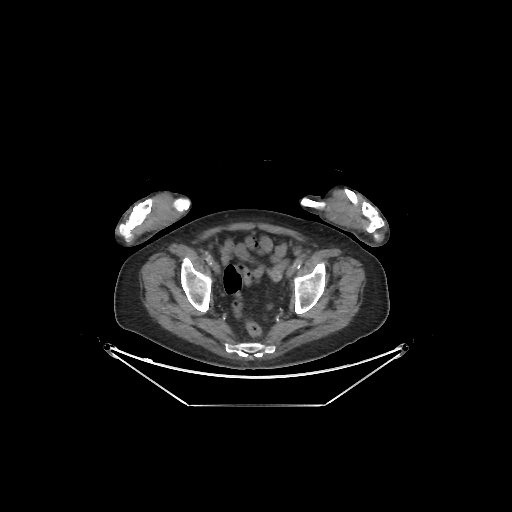

Image size 512x512. CT slice.

Bone at [345,189,383,232], [181,258,211,312], [173,199,189,210], [225,343,274,357], [301,198,324,208], [119,199,152,238], [294,262,325,313].